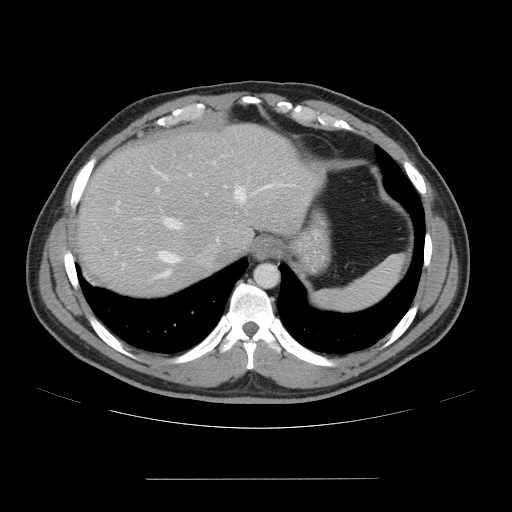

Abdomen; CT slice
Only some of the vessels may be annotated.
13 hepatic vessel regions are bounded by (x1=138, y1=248, x2=139, y2=249), (x1=156, y1=188, x2=159, y2=191), (x1=288, y1=185, x2=292, y2=185), (x1=104, y1=237, x2=105, y2=239), (x1=235, y1=187, x2=246, y2=201), (x1=152, y1=168, x2=166, y2=177), (x1=116, y1=202, x2=118, y2=210), (x1=163, y1=218, x2=180, y2=227), (x1=225, y1=185, x2=226, y2=186), (x1=261, y1=183, x2=277, y2=188), (x1=159, y1=252, x2=179, y2=262), (x1=156, y1=271, x2=169, y2=277), (x1=115, y1=252, x2=117, y2=253).